FLAIR MR image.
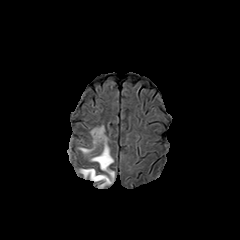
T1-weighted magnetic resonance.
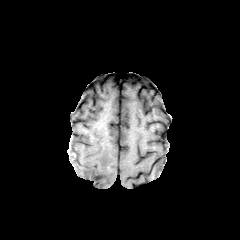
Post-contrast T1-weighted magnetic resonance.
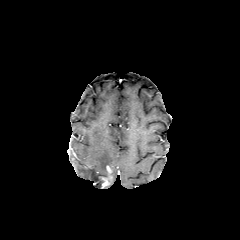
T2-weighted MRI.
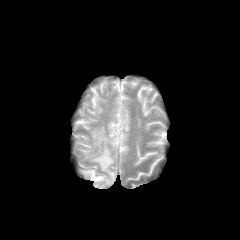
240x240 px; Brain
The enhancing tumor appears at box(102, 176, 111, 186). The edema is at box(80, 127, 113, 188).